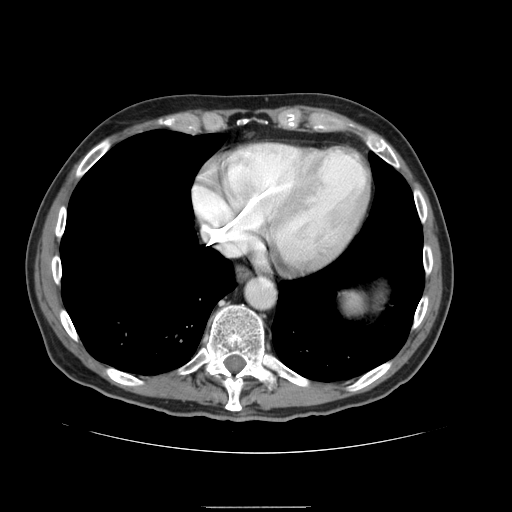

CT, Abdomen

Spleen = (338,292,367,320).